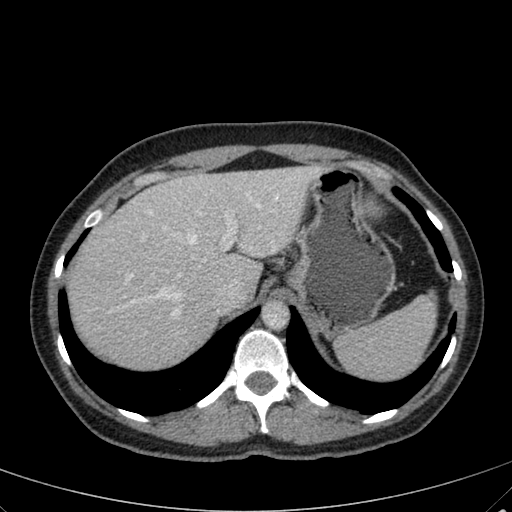
512x512 px, CT
2 liver regions are located at <bbox>67, 165, 327, 369</bbox>, <bbox>352, 204, 369, 221</bbox>.